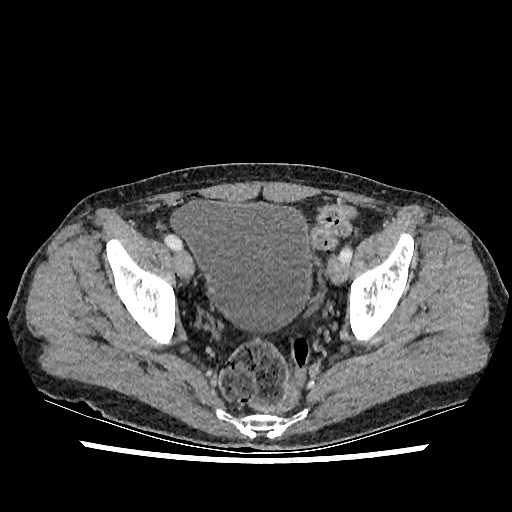

512x512 px. CT slice. Lower abdomen.
{
  "urinary_bladder": [
    "175:198:314:333"
  ]
}